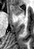

Magnetic resonance, Hippocampus
The anterior hippocampus appears at rect(10, 5, 23, 14).